Field of view 240x240 mm, 240x240, Head
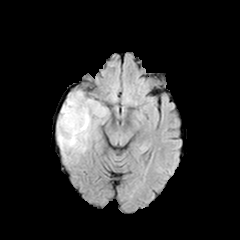
FLAIR MRI.
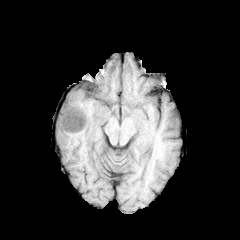
Same slice, T1-weighted MR.
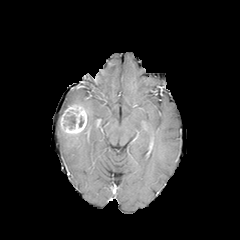
Post-contrast T1-weighted MR image.
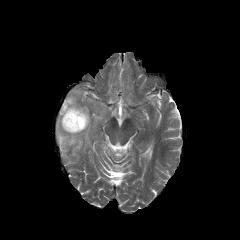
Same slice, T2-weighted MR image.
non-enhancing_tumor_core:
  - <box>65,115,75,128</box>
edema:
  - <box>57,90,108,164</box>
enhancing_tumor:
  - <box>60,104,87,134</box>